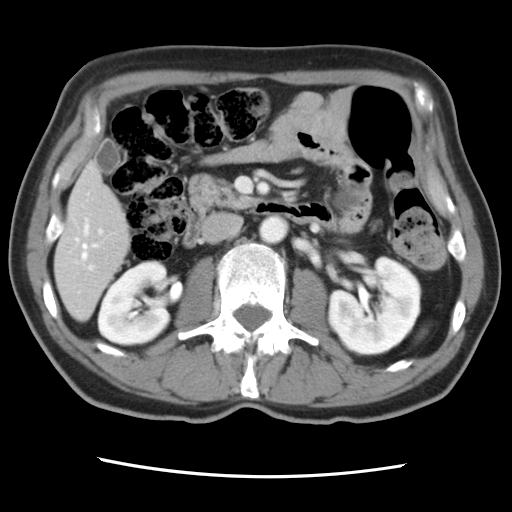 Abdomen, 512x512, CT scan slice

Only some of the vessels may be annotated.
{
  "hepatic_vessel": [
    "85:225:88:233",
    "82:244:87:258",
    "93:245:96:246",
    "76:238:78:240",
    "99:229:102:233",
    "90:266:93:269"
  ]
}